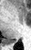 MR image
• posterior hippocampus: 6:40:17:43